FLAIR MR image.
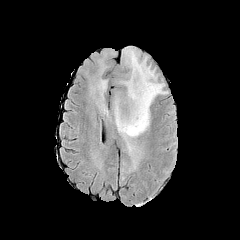
T1-weighted magnetic resonance.
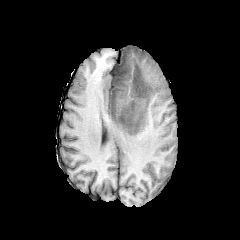
Post-contrast T1-weighted MRI.
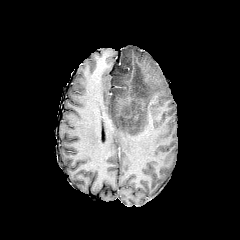
T2-weighted MRI.
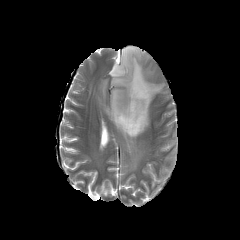
240x240 px, Head
Non-enhancing tumor core at left=112, top=98, right=143, bottom=126; left=130, top=67, right=143, bottom=101; left=122, top=54, right=128, bottom=69.
Edema at left=110, top=46, right=166, bottom=171.